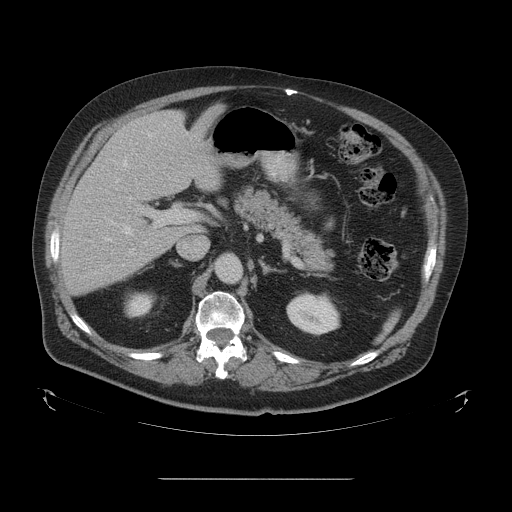 CT. Image size 512x512. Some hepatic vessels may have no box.
Hepatic vessel — box(122, 155, 129, 169); box(103, 236, 112, 241); box(144, 241, 147, 244); box(128, 248, 135, 254); box(136, 205, 193, 227); box(106, 264, 113, 267); box(121, 264, 124, 265); box(89, 240, 91, 241); box(104, 216, 133, 235); box(179, 249, 200, 257); box(115, 177, 120, 182); box(129, 196, 131, 200); box(151, 173, 153, 174).